CT scan slice; Field of view 344x344 mm; Slice index 355

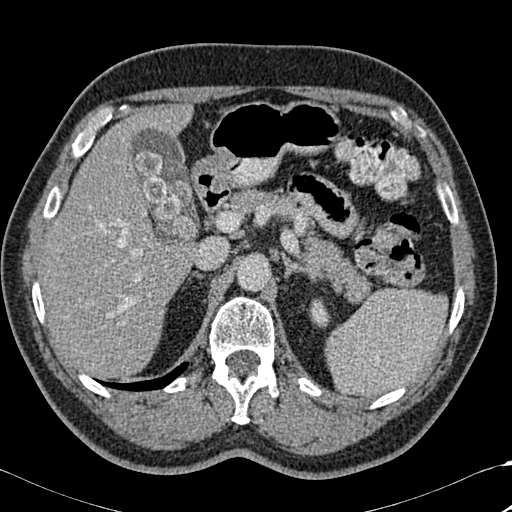

bone:
  - box=[298, 378, 320, 395]
  - box=[32, 283, 44, 321]
  - box=[450, 289, 463, 331]
  - box=[439, 187, 457, 222]
  - box=[44, 187, 60, 217]
  - box=[371, 389, 403, 407]
  - box=[164, 378, 185, 392]
  - box=[80, 375, 109, 396]
  - box=[72, 120, 99, 156]
  - box=[210, 297, 277, 424]
lung:
  - box=[97, 362, 188, 391]
kidney:
  - box=[312, 303, 326, 322]
liver:
  - box=[125, 106, 189, 135]
  - box=[38, 125, 192, 380]